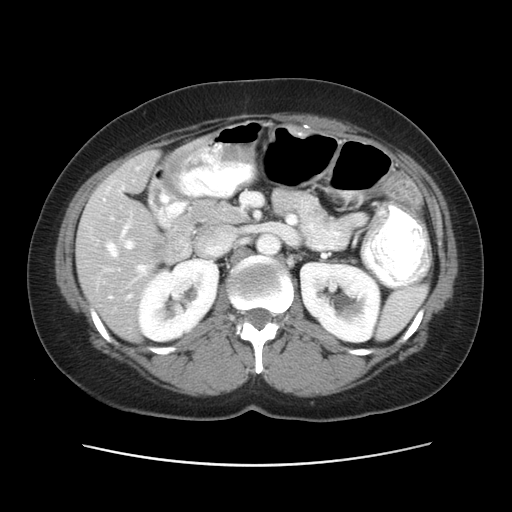 CT slice; Abdomen

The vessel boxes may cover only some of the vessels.
{"hepatic_vessel": ["x1=119, y1=186, x2=124, y2=190", "x1=121, y1=221, x2=129, y2=236", "x1=109, y1=296, x2=111, y2=297", "x1=137, y1=265, x2=146, y2=276", "x1=107, y1=243, x2=116, y2=256", "x1=118, y1=269, x2=119, y2=270", "x1=136, y1=167, x2=138, y2=169", "x1=126, y1=241, x2=132, y2=248", "x1=127, y1=295, x2=131, y2=298"]}